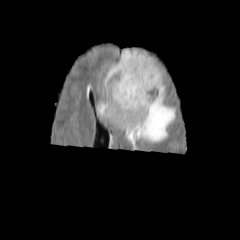
FLAIR magnetic resonance.
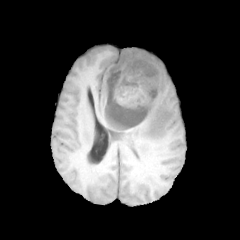
T1-weighted MRI.
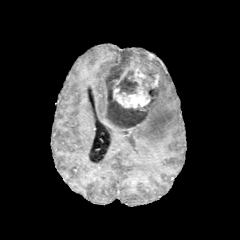
Post-contrast T1-weighted MR image of the same slice.
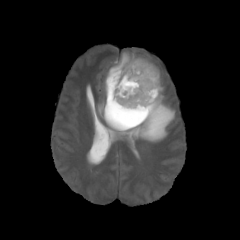
Same slice, T2-weighted MR image.
Brain. 240x240 px.
The non-enhancing tumor core is at region(104, 50, 161, 128). 2 enhancing tumor regions are bounded by region(113, 62, 152, 107); region(151, 74, 159, 87). 3 edema regions appear at region(99, 86, 175, 151); region(139, 52, 159, 75); region(112, 58, 129, 66).